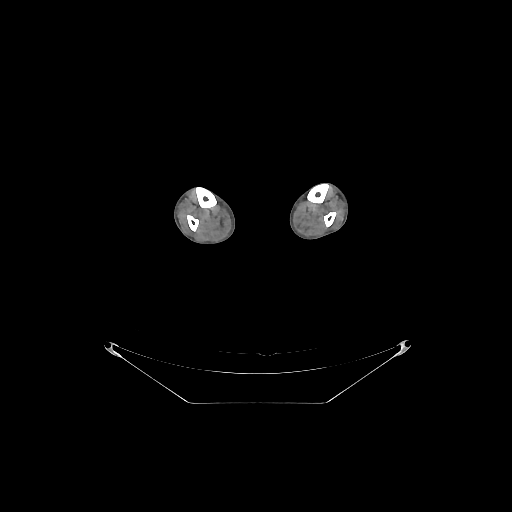 CT. Image size 512x512.
4 bone regions are located at (307, 184, 328, 203), (196, 187, 216, 208), (324, 212, 336, 226), (187, 215, 198, 231).